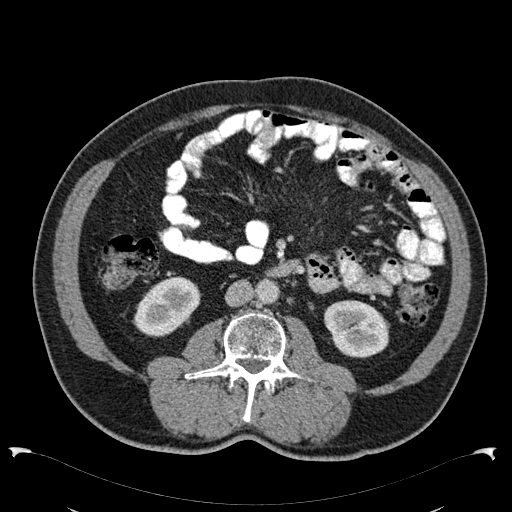
Abdomen | Image size 512x512 | CT slice
<segmentation>
  <kidney>left=324, top=300, right=388, bottom=357; left=134, top=277, right=199, bottom=336</kidney>
</segmentation>